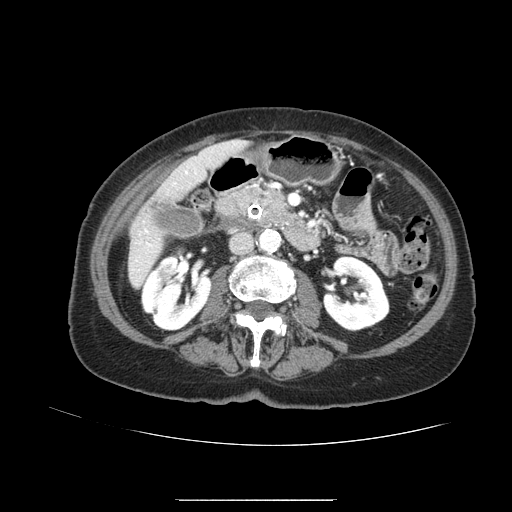
Abdomen; CT image

pancreas: l=234, t=188, r=290, b=215 | pancreatic tumor: l=262, t=204, r=273, b=220